512x512 | CT scan slice | Slice 367/811
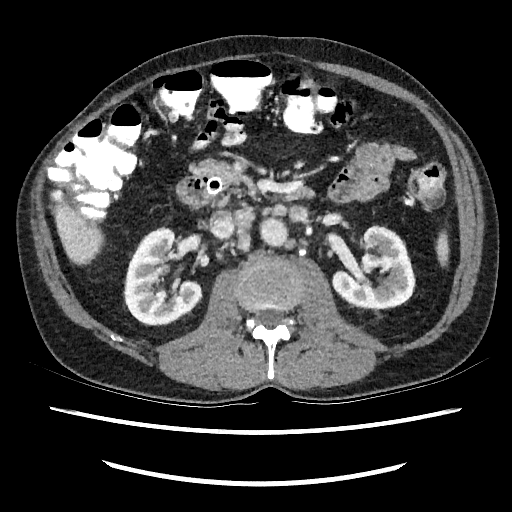 Liver = 56:204:100:262.
Kidney = 333:227:414:308, 125:229:201:324.